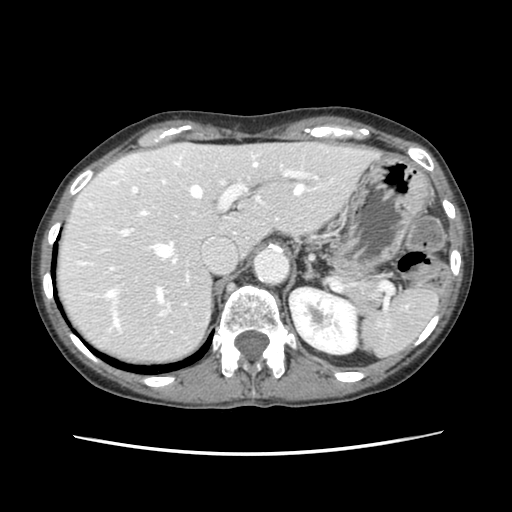

512x512 px. CT slice.
• spleen: (363,290,437,355)